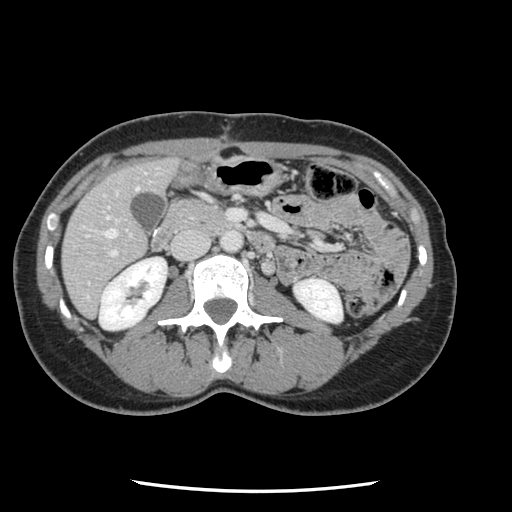 CT image. Liver. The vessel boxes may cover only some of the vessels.
Hepatic vessel — {"x1": 106, "y1": 216, "x2": 108, "y2": 217}, {"x1": 106, "y1": 228, "x2": 115, "y2": 237}, {"x1": 110, "y1": 250, "x2": 115, "y2": 254}, {"x1": 136, "y1": 187, "x2": 137, "y2": 189}.